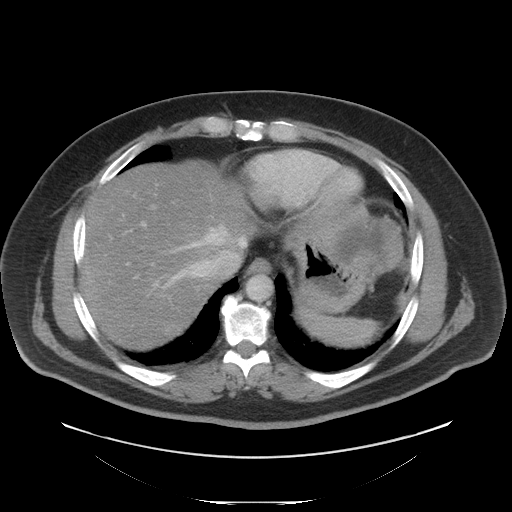

CT
pancreatic_tumor:
  - bbox(329, 216, 403, 275)